CT image | Image width 382 mm 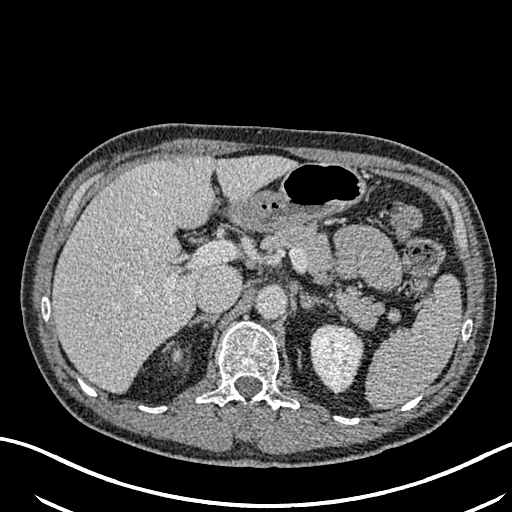
Annotated regions:
- liver: (left=53, top=156, right=297, bottom=391)
- kidney: (left=311, top=326, right=361, bottom=391)